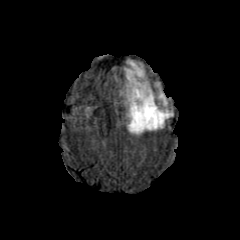
FLAIR MR image.
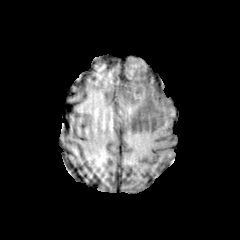
T1-weighted magnetic resonance of the same slice.
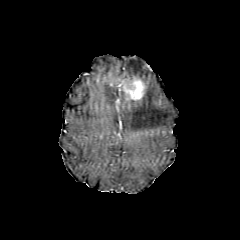
Same slice, post-contrast T1-weighted magnetic resonance.
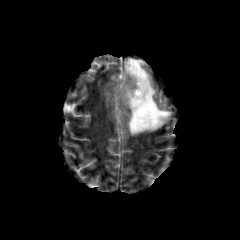
Same slice, T2-weighted MR.
Head
edema:
  - (120,59,173,134)
enhancing_tumor:
  - (120,77,145,100)